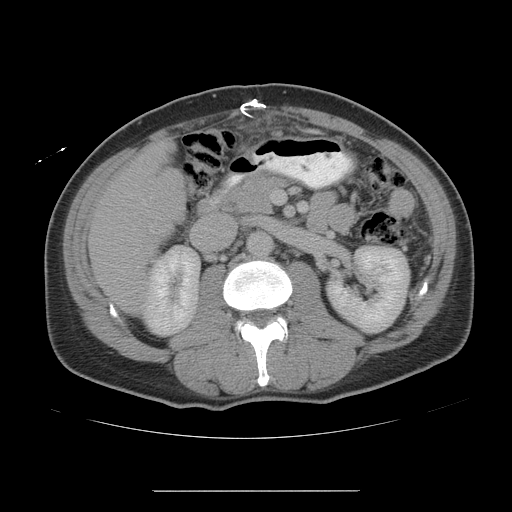 CT scan slice; Image size 512x512
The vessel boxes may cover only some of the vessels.
{"hepatic_vessel": ["region(137, 265, 139, 267)", "region(150, 230, 161, 233)"]}